Image width 360 mm | CT image 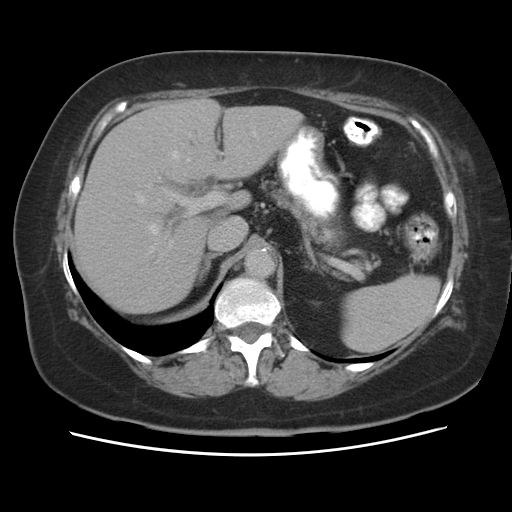

Pancreas: bounding box bbox=[261, 182, 377, 271].